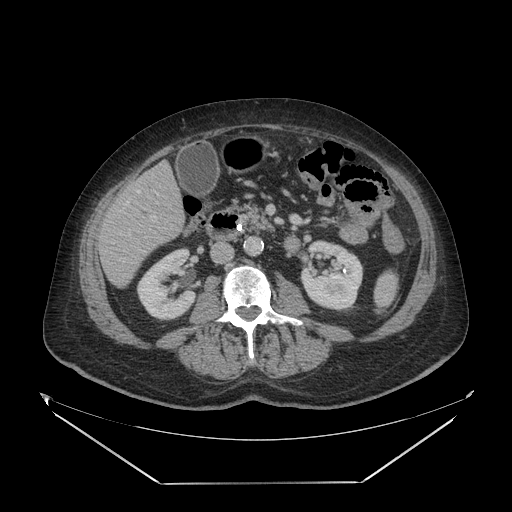

Computed tomography
pancreas: (236, 204, 274, 233)